240x240 | Slice index 56 | Brain | Field of view 240x240 mm
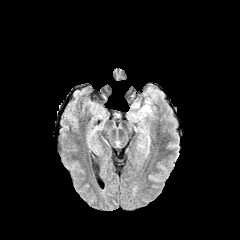
FLAIR magnetic resonance.
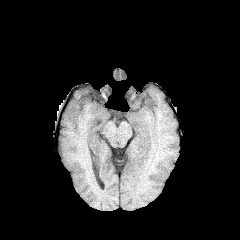
T1-weighted magnetic resonance.
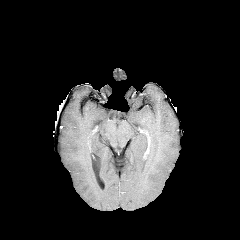
Same slice, post-contrast T1-weighted magnetic resonance.
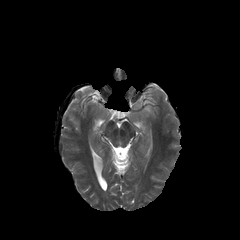
T2-weighted magnetic resonance.
{"edema": ["box(139, 99, 151, 118)"]}